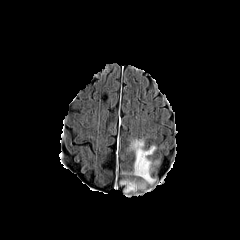
FLAIR magnetic resonance.
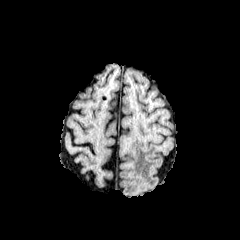
T1-weighted MR.
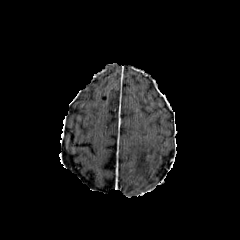
Post-contrast T1-weighted MRI.
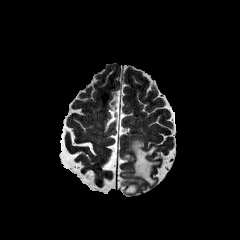
T2-weighted MRI.
The edema lies within [x1=120, y1=139, x2=158, y2=195].